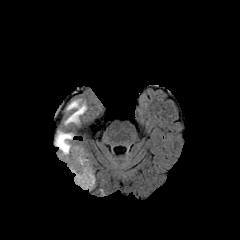
FLAIR MR.
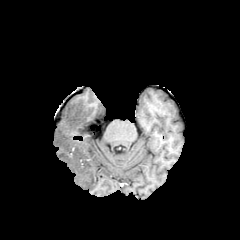
T1-weighted MR of the same slice.
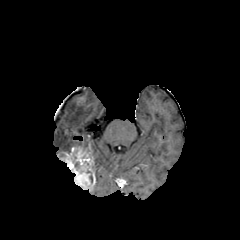
Post-contrast T1-weighted magnetic resonance.
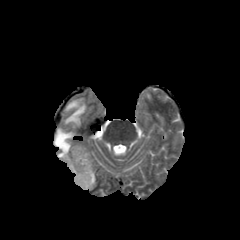
T2-weighted MR image.
{
  "edema": [
    "<bbox>63, 99, 87, 125</bbox>",
    "<bbox>55, 129, 73, 153</bbox>"
  ],
  "enhancing_tumor": [
    "<bbox>60, 149, 95, 189</bbox>"
  ]
}